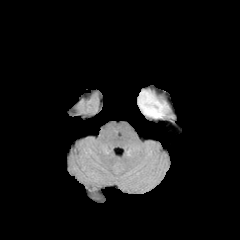
FLAIR magnetic resonance.
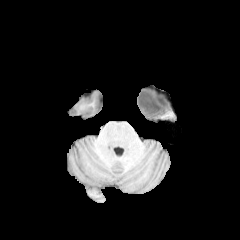
T1-weighted magnetic resonance.
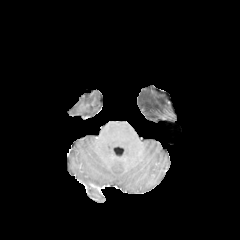
Post-contrast T1-weighted MR of the same slice.
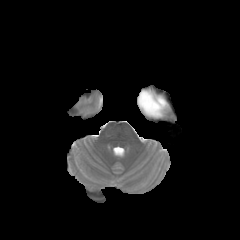
Same slice, T2-weighted MR.
Brain.
The non-enhancing tumor core appears at 138, 90, 167, 116. The edema is at 142, 105, 171, 119.